Computed tomography
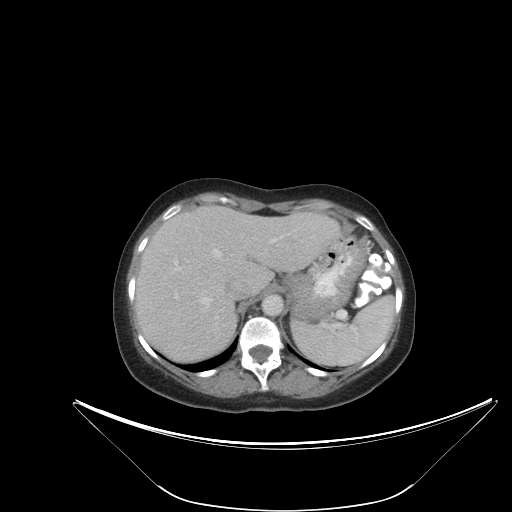 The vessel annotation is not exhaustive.
7 hepatic vessel regions are located at (x1=271, y1=239, x2=276, y2=241), (x1=214, y1=250, x2=219, y2=255), (x1=287, y1=233, x2=290, y2=234), (x1=199, y1=298, x2=210, y2=308), (x1=175, y1=294, x2=177, y2=296), (x1=175, y1=259, x2=180, y2=268), (x1=280, y1=235, x2=283, y2=237).